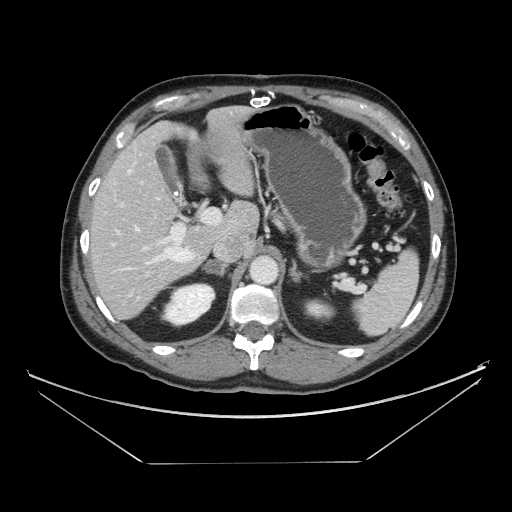 CT scan slice
Segmented structures:
• pancreas: (270,209,293,229)